CT scan slice, Image size 512x512, Image width 380 mm, Slice 30 of 89

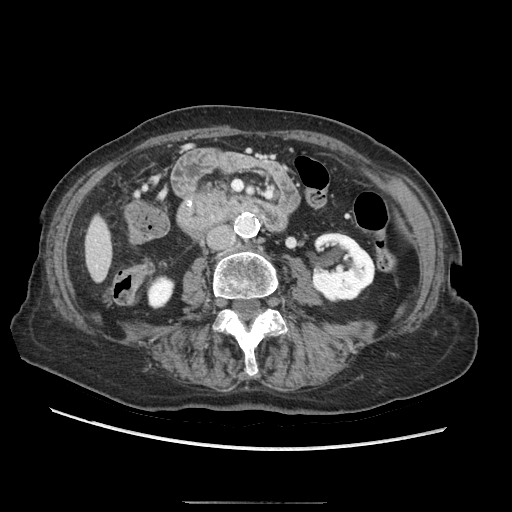

pancreas: region(203, 184, 224, 198)